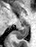

MRI | 36x47
posterior hippocampus: x1=14, y1=23, x2=28, y2=39